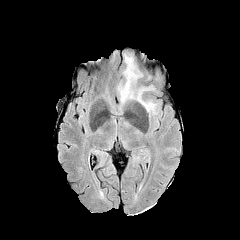
FLAIR MR.
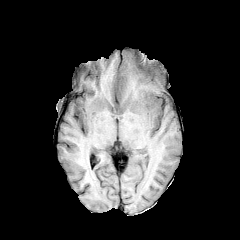
T1-weighted MRI.
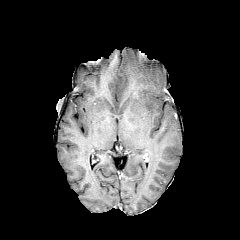
Same slice, post-contrast T1-weighted MR image.
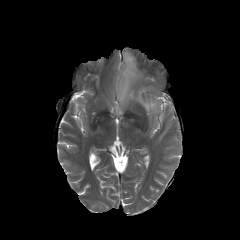
T2-weighted MR image.
Brain
{"edema": ["[117, 53, 157, 117]"]}